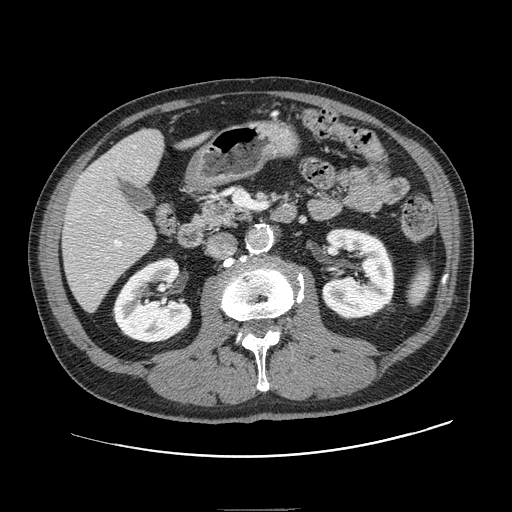 Abdomen. CT slice. 512x512 px.
<segmentation>
  <pancreas>{"x1": 194, "y1": 197, "x2": 247, "y2": 230}</pancreas>
</segmentation>